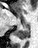

MRI | Medial temporal lobe
Annotated regions:
* posterior hippocampus: box(17, 24, 29, 39)